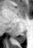
MRI. 33x48. posterior hippocampus: x1=14, y1=32, x2=25, y2=42